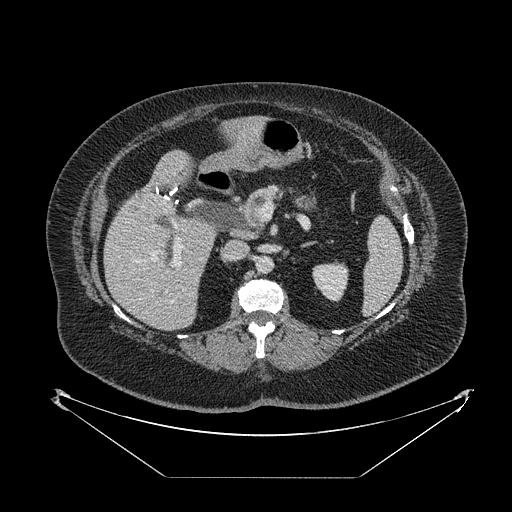

CT scan slice; Abdomen
Pancreas = bbox=[244, 187, 287, 224].